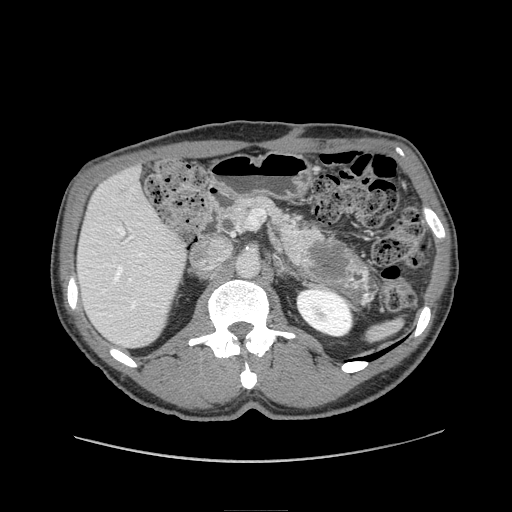
CT scan slice. Abdomen. pancreas:
  - x1=219, y1=196, x2=360, y2=285
pancreatic_tumor:
  - x1=308, y1=241, x2=350, y2=281